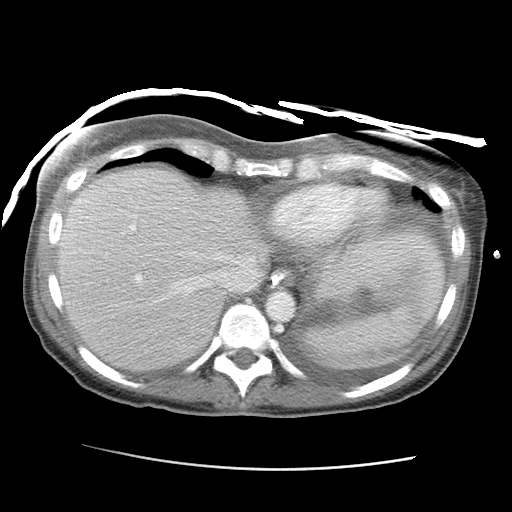 CT slice. Focal liver lesion — bbox=[348, 284, 370, 296].
Liver — bbox=[57, 168, 268, 370]; bbox=[314, 231, 437, 308].